Slice 554/605; Thorax; Computed tomography 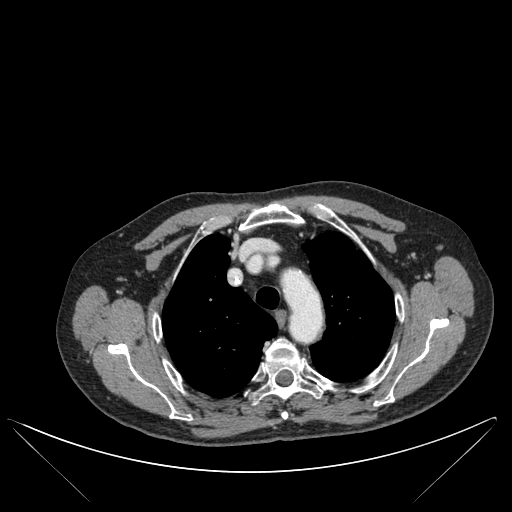
Annotated regions:
• bone: box(352, 345, 396, 392); box(374, 318, 448, 405); box(253, 338, 334, 400); box(314, 204, 353, 237); box(163, 359, 183, 392); box(239, 203, 304, 230); box(152, 313, 161, 341); box(395, 294, 403, 320); box(108, 343, 192, 420)
• lung: box(162, 235, 278, 397); box(303, 232, 394, 381)